240x240
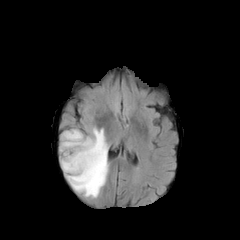
FLAIR magnetic resonance.
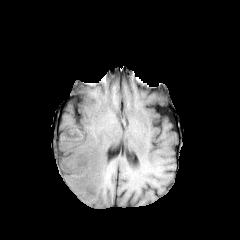
T1-weighted MR.
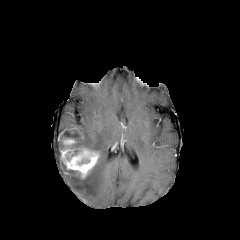
Post-contrast T1-weighted magnetic resonance.
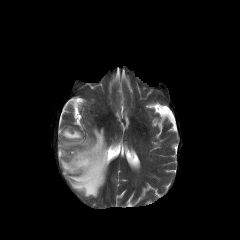
T2-weighted MR.
Edema at rect(61, 128, 109, 197).
Enhancing tumor at rect(59, 138, 100, 179).